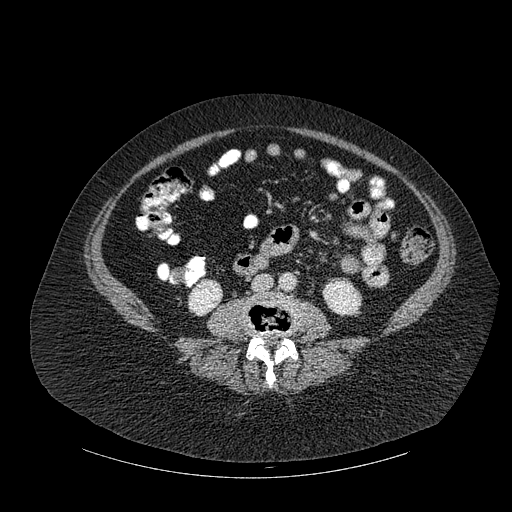

Image size 512x512, CT slice, Abdomen
Bone: bounding box (245, 296, 297, 386).
Kidney: bounding box (323, 281, 360, 315), (189, 280, 222, 315).